Slice 368/836. CT. 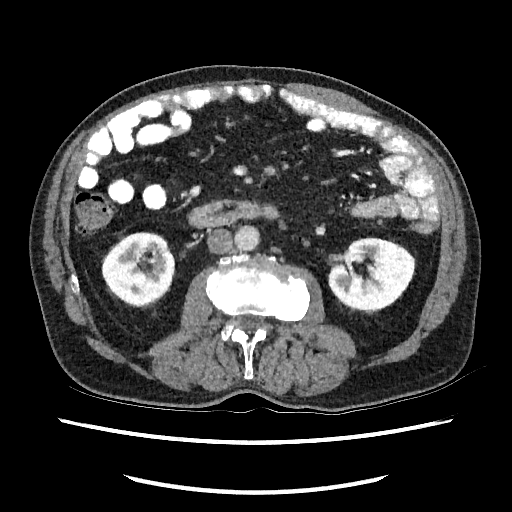 Kidney: rect(102, 232, 174, 306); rect(329, 238, 414, 312).